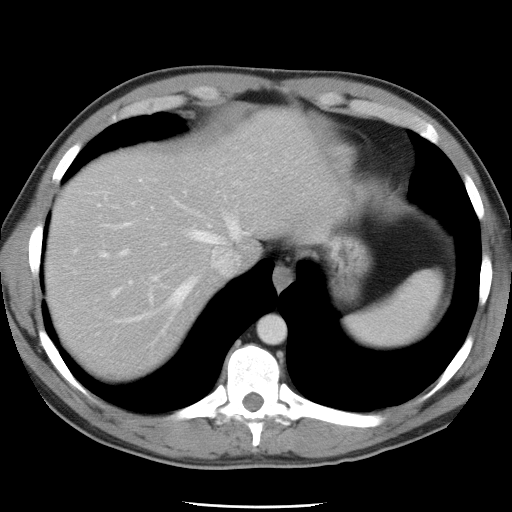 Liver | CT image | Image size 512x512
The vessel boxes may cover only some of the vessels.
Hepatic vessel = bbox(120, 223, 131, 226); bbox(101, 253, 107, 257); bbox(129, 281, 131, 283); bbox(186, 224, 236, 273); bbox(112, 289, 119, 295); bbox(120, 250, 128, 255); bbox(188, 210, 193, 212); bbox(150, 296, 151, 299); bbox(168, 276, 197, 306); bbox(224, 213, 247, 239); bbox(153, 276, 157, 279); bbox(127, 317, 141, 320).